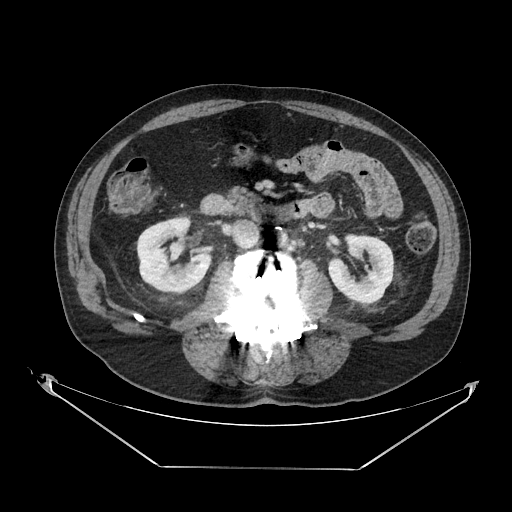 Computed tomography

pancreas: left=223, top=185, right=262, bottom=211